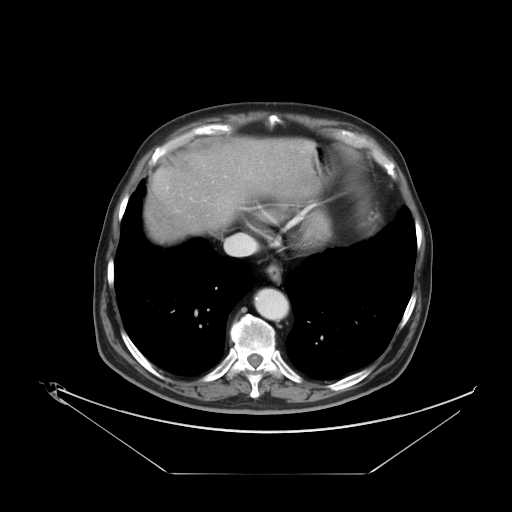
CT scan slice

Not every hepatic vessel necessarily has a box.
hepatic_vessel:
  - bbox=[226, 239, 228, 242]